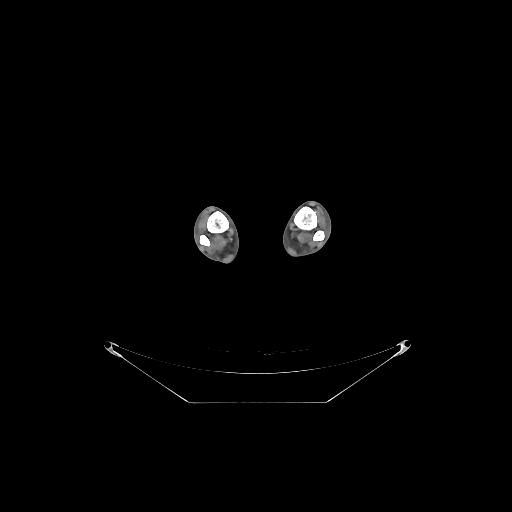 512x512 px. CT image.

<segmentation>
  <bone>(207, 211, 228, 232), (313, 230, 324, 240), (200, 235, 209, 246), (294, 206, 317, 229)</bone>
</segmentation>